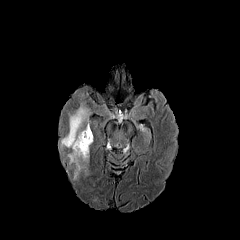
FLAIR MRI.
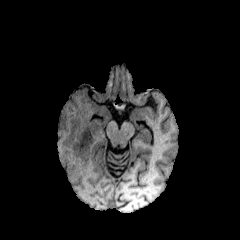
T1-weighted MR image of the same slice.
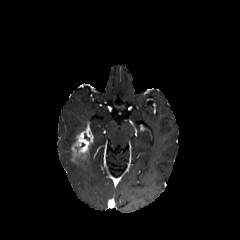
Same slice, post-contrast T1-weighted MRI.
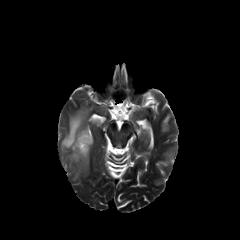
T2-weighted MR image.
Head, 240x240
{
  "enhancing_tumor": [
    "<box>71,124,93,159</box>"
  ],
  "edema": [
    "<box>58,103,91,150</box>",
    "<box>67,152,89,179</box>"
  ]
}